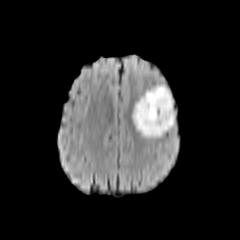
FLAIR MR image.
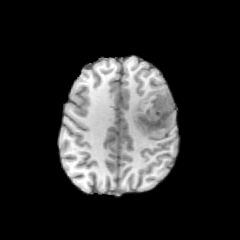
T1-weighted MR.
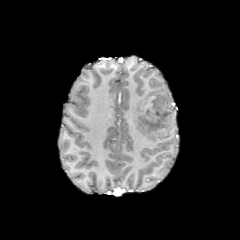
Post-contrast T1-weighted MRI.
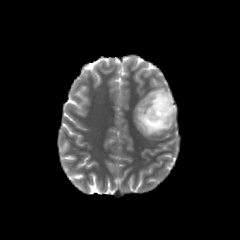
T2-weighted magnetic resonance.
Head | 240x240
Annotated regions:
• non-enhancing tumor core: 139:91:173:132
• edema: 132:84:176:138